FLAIR magnetic resonance.
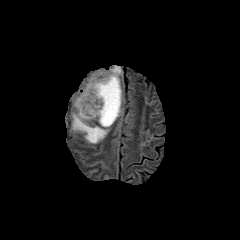
T1-weighted MR.
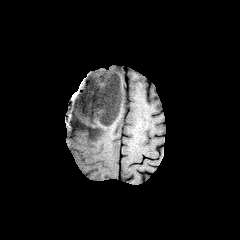
Post-contrast T1-weighted MR.
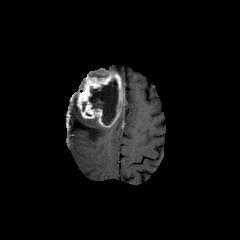
T2-weighted MRI.
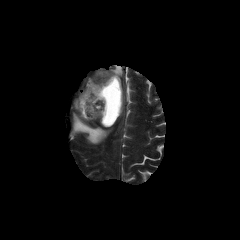
Brain.
Non-enhancing tumor core: bounding box bbox=[90, 80, 117, 124].
Edema: bounding box bbox=[70, 97, 109, 144]; bbox=[110, 65, 123, 76].
Enhancing tumor: bounding box bbox=[76, 70, 124, 127].